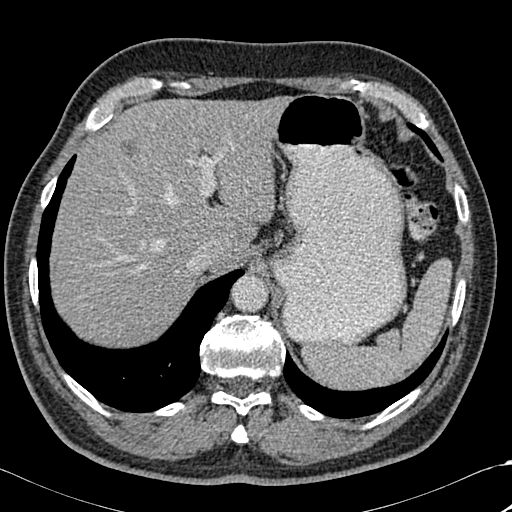
CT slice, 512x512 px
lung: l=36, t=155, r=244, b=412; l=283, t=331, r=447, b=418; l=407, t=123, r=442, b=160 | liver: l=216, t=255, r=236, b=264; l=50, t=97, r=285, b=345 | bone: l=300, t=405, r=322, b=419; l=366, t=390, r=418, b=427; l=29, t=260, r=38, b=303; l=156, t=403, r=183, b=415; l=200, t=315, r=285, b=414; l=41, t=178, r=55, b=207; l=65, t=375, r=106, b=414; l=86, t=104, r=112, b=130; l=455, t=186, r=468, b=221; l=352, t=81, r=427, b=128; l=452, t=280, r=464, b=323; l=134, t=79, r=161, b=94; l=232, t=425, r=247, b=442 | hepatic lesion: l=120, t=139, r=138, b=156